FLAIR MRI.
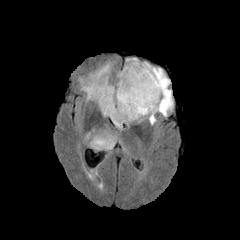
T1-weighted magnetic resonance.
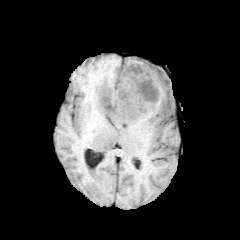
Post-contrast T1-weighted MR image.
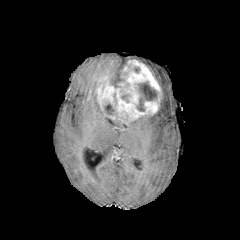
T2-weighted MRI.
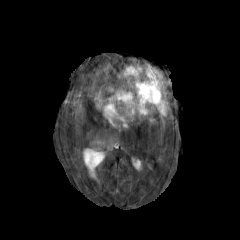
240x240 px.
* enhancing tumor: rect(95, 60, 162, 125)
* edema: rect(111, 120, 124, 131); rect(78, 61, 116, 111); rect(124, 57, 173, 125); rect(90, 130, 116, 150)
* non-enhancing tumor core: rect(104, 104, 117, 115); rect(136, 81, 158, 112); rect(120, 94, 130, 102)